Head, Field of view 240 mm wide, 1.00 mm slice spacing, 240x240
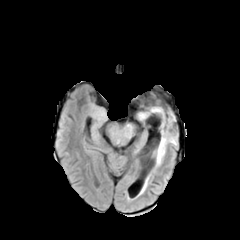
FLAIR MR image.
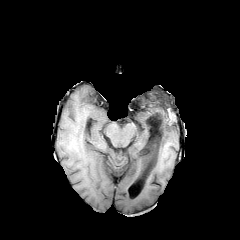
T1-weighted MR.
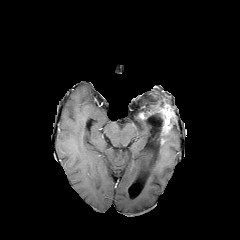
Post-contrast T1-weighted MRI of the same slice.
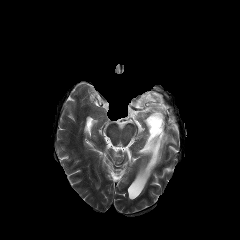
Same slice, T2-weighted MRI.
edema: 125,128,132,138; 144,125,177,190 | enhancing tumor: 148,101,173,143 | non-enhancing tumor core: 143,104,162,138